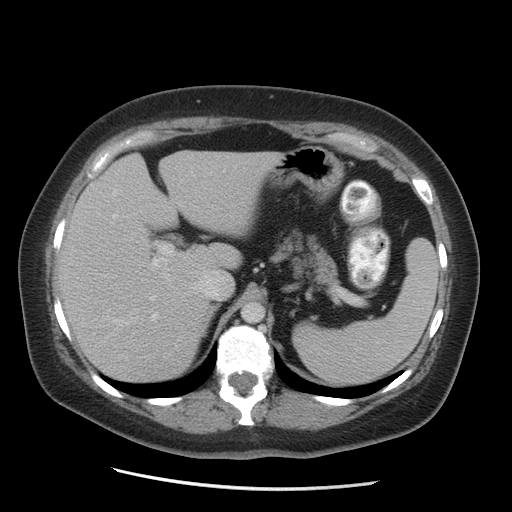 Image size 512x512 | Computed tomography
<segmentation>
  <liver>57,151,278,381</liver>
</segmentation>